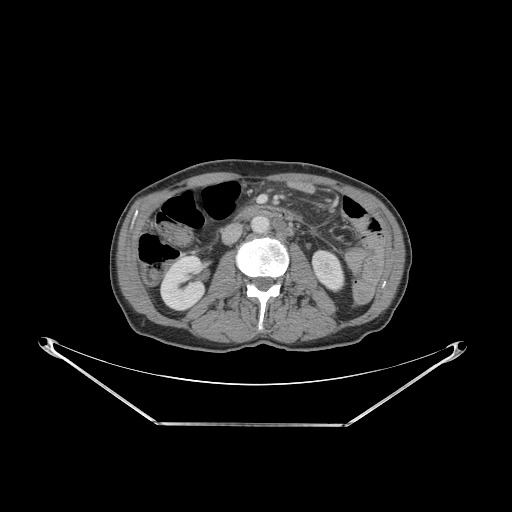 CT

The bone appears at [237, 238, 288, 329]. 2 kidney regions are located at [161, 256, 203, 309], [312, 251, 342, 288].